Brain.
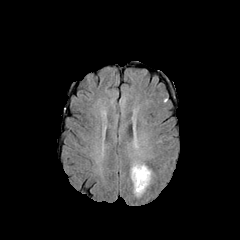
FLAIR MR image.
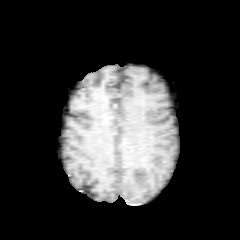
Same slice, T1-weighted MR image.
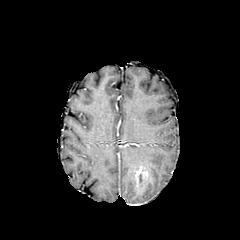
Post-contrast T1-weighted MR image.
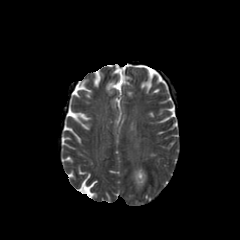
T2-weighted MR.
<segmentation>
  <edema>left=131, top=164, right=150, bottom=194</edema>
</segmentation>